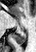

Medial temporal lobe; MR
<segmentation>
  <posterior_hippocampus>left=14, top=30, right=26, bottom=44</posterior_hippocampus>
</segmentation>